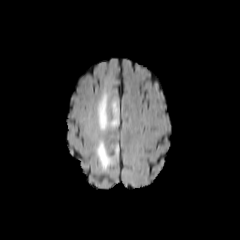
FLAIR MRI.
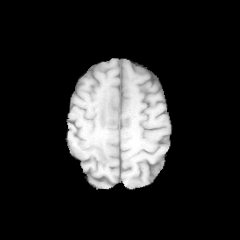
T1-weighted magnetic resonance.
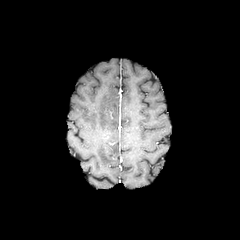
Post-contrast T1-weighted MR.
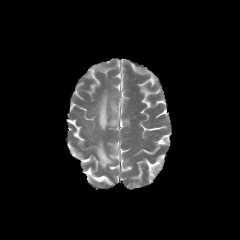
Same slice, T2-weighted magnetic resonance.
Brain
Edema at 97 92 119 129, 96 141 118 170.